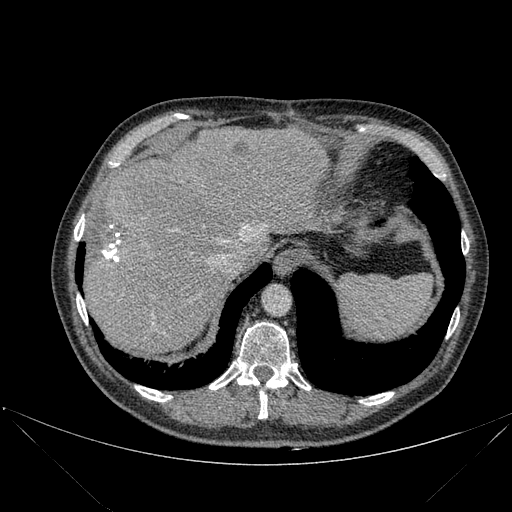
CT image
The liver lesion is bounded by [233, 142, 247, 154]. 3 lung regions are located at [92, 263, 271, 389], [75, 243, 84, 288], [291, 157, 465, 395]. 3 liver regions are located at [244, 240, 256, 270], [262, 235, 269, 249], [83, 127, 335, 353]. 8 bone regions are bounded by [76, 295, 87, 324], [359, 392, 393, 405], [446, 313, 459, 338], [135, 386, 170, 401], [74, 215, 84, 240], [461, 231, 468, 254], [209, 322, 310, 390], [258, 391, 267, 418].